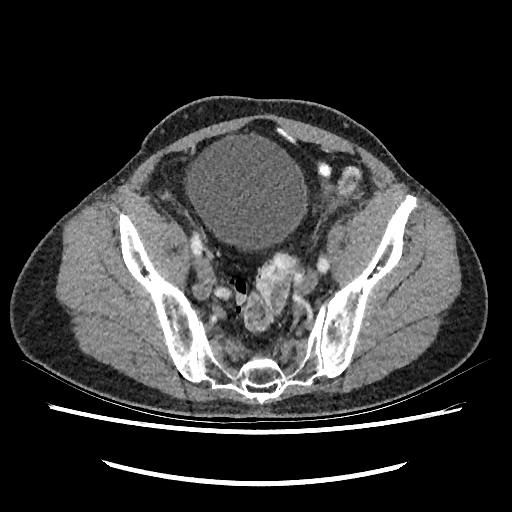
512x512; Computed tomography; Pelvis

Annotated regions:
• urinary bladder: (186,131,307,250)